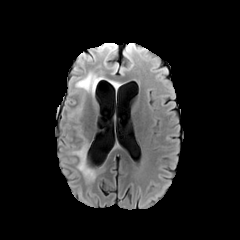
FLAIR MR image.
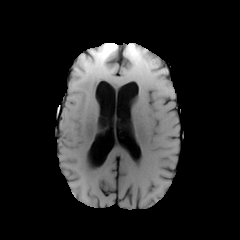
T1-weighted magnetic resonance.
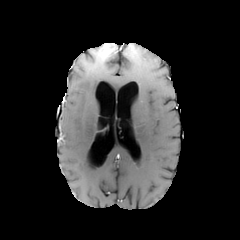
Post-contrast T1-weighted MR.
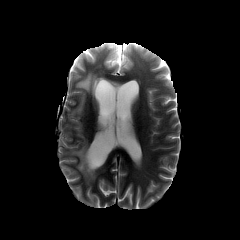
T2-weighted MR.
Image size 240x240
enhancing tumor: [x1=102, y1=46, x2=114, y2=58] | non-enhancing tumor core: [x1=88, y1=44, x2=117, y2=62] | edema: [x1=120, y1=46, x2=136, y2=71], [x1=74, y1=144, x2=95, y2=179], [x1=75, y1=73, x2=103, y2=95], [x1=104, y1=55, x2=119, y2=73], [x1=77, y1=54, x2=95, y2=70]